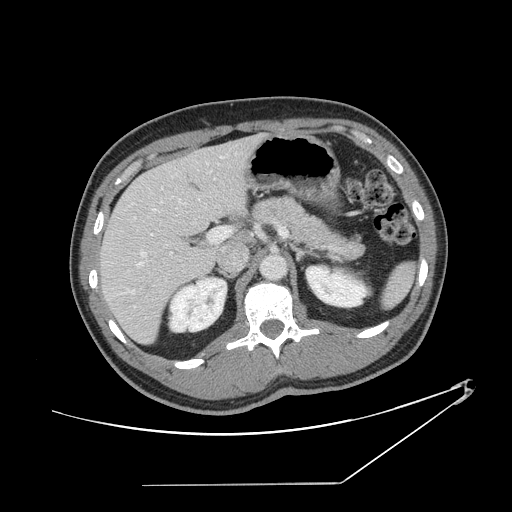
CT image. Abdomen. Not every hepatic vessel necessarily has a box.
7 hepatic vessel regions appear at [x1=160, y1=201, x2=161, y2=203], [x1=124, y1=290, x2=134, y2=293], [x1=138, y1=252, x2=146, y2=265], [x1=171, y1=175, x2=172, y2=177], [x1=179, y1=200, x2=184, y2=204], [x1=220, y1=154, x2=228, y2=158], [x1=153, y1=209, x2=156, y2=211].